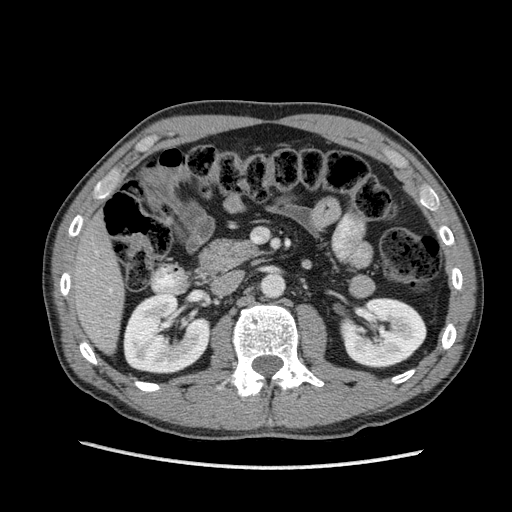 512x512 | CT scan slice | Abdomen
Annotated regions:
• liver: x1=64 y1=212 x2=124 y2=354
• kidney: x1=124 y1=294 x2=208 y2=371, x1=343 y1=299 x2=425 y2=365